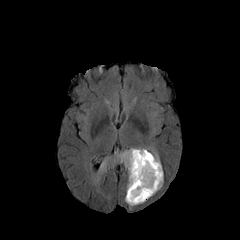
FLAIR MRI.
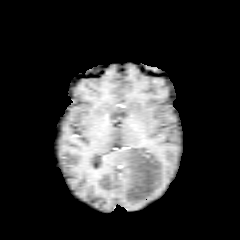
Same slice, T1-weighted magnetic resonance.
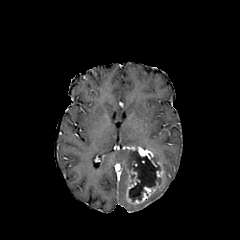
Post-contrast T1-weighted MRI.
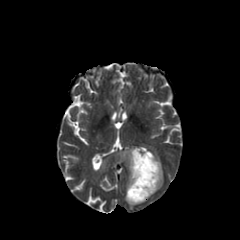
Same slice, T2-weighted MRI.
Brain.
Enhancing tumor = 126 171 140 201, 135 181 159 203, 125 147 159 166.
Edema = 100 159 106 170, 142 147 163 198, 124 171 138 207, 114 149 134 162.
Non-enhancing tumor core = 124 150 160 204.